Slice 69/155; 240x240 px; Brain
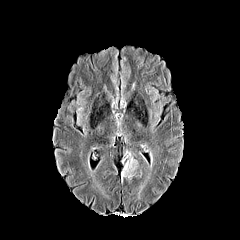
FLAIR MR image.
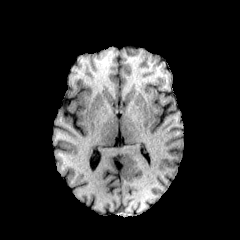
Same slice, T1-weighted MR.
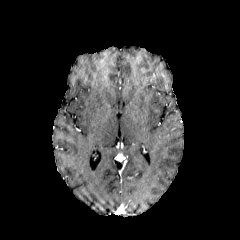
Same slice, post-contrast T1-weighted MR.
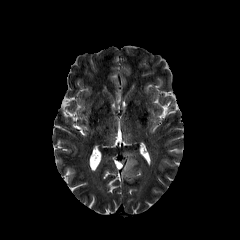
T2-weighted magnetic resonance.
- edema: [x1=121, y1=153, x2=138, y2=178]